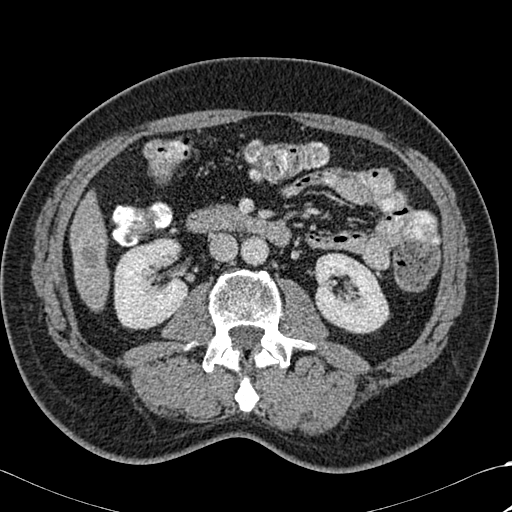 Computed tomography
{
  "liver": [
    "71:206:108:309"
  ],
  "kidney": [
    "115:239:186:327",
    "316:254:387:332"
  ],
  "hepatic_lesion": [
    "80:246:98:267"
  ],
  "bone": [
    "203:270:313:371",
    "235:377:257:410"
  ]
}